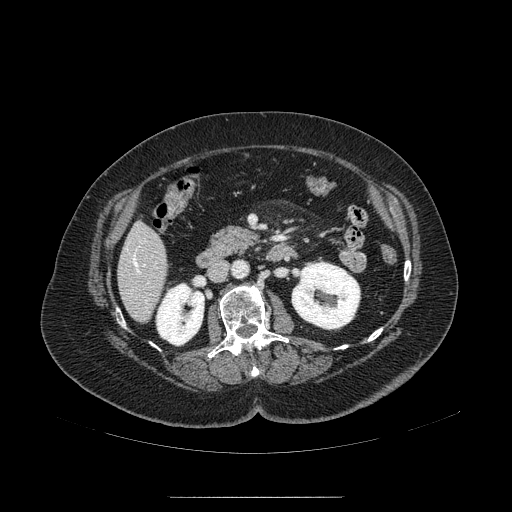
CT scan slice. 512x512.

Findings:
- pancreas: [214,224,255,258]